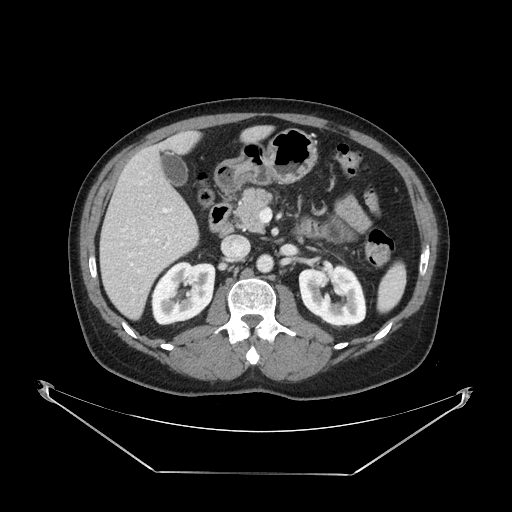
CT slice

pancreatic_tumor:
  - 256 192 268 204
pancreas:
  - 235 187 273 232